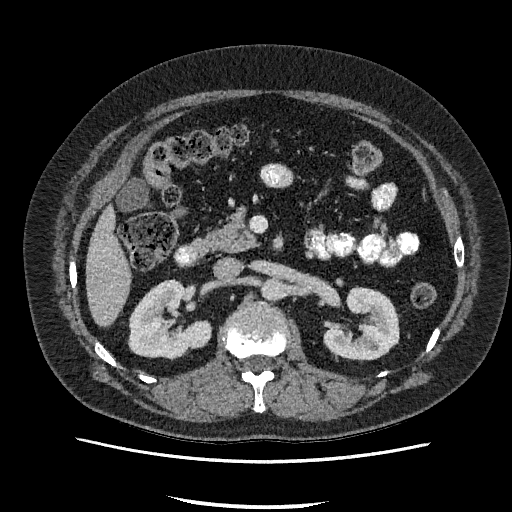
CT image
Kidney — left=130, top=280, right=209, bottom=357; left=324, top=289, right=398, bottom=358.
Liver — left=85, top=205, right=131, bottom=326.